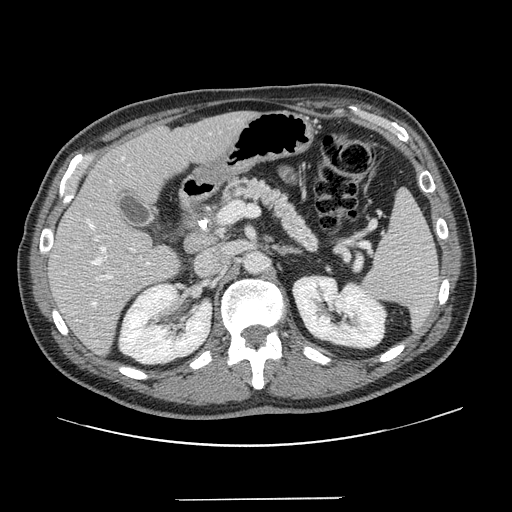 Image size 512x512, CT scan slice, Abdomen
The pancreas is located at [175, 176, 320, 255].